Slice index 91 | Image size 240x240 | Field of view 240 mm wide, 1.00 mm slice spacing
FLAIR magnetic resonance.
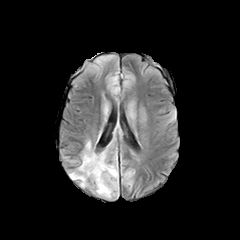
T1-weighted magnetic resonance.
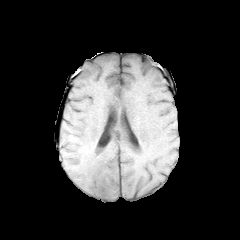
Post-contrast T1-weighted MR image.
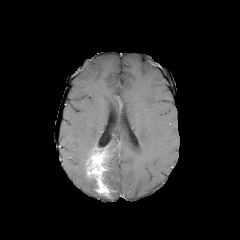
T2-weighted magnetic resonance.
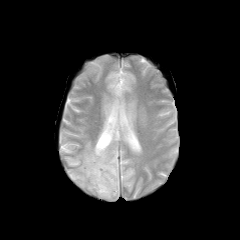
2 edema regions are located at 105 145 118 197, 69 141 95 192. The enhancing tumor is located at 86 151 111 197. The non-enhancing tumor core appears at 103 148 112 190.